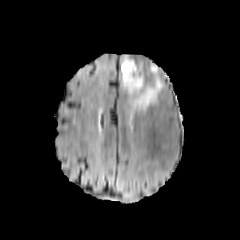
FLAIR MR image.
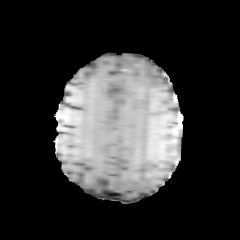
T1-weighted MR.
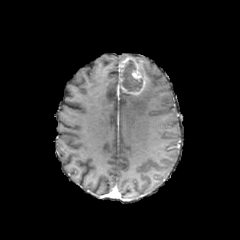
Post-contrast T1-weighted MRI of the same slice.
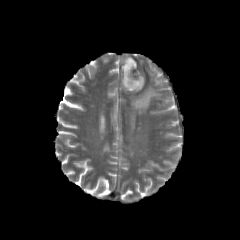
T2-weighted MRI.
240x240
non-enhancing_tumor_core:
  - 120,60,143,91
enhancing_tumor:
  - 120,57,147,94
edema:
  - 128,63,163,113